Brain
FLAIR MR image.
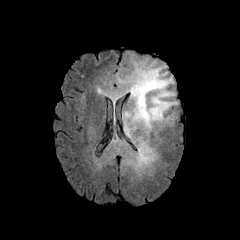
T1-weighted MRI.
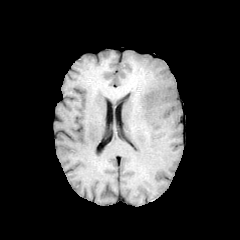
Post-contrast T1-weighted magnetic resonance.
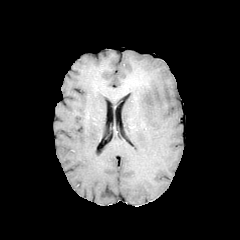
T2-weighted magnetic resonance.
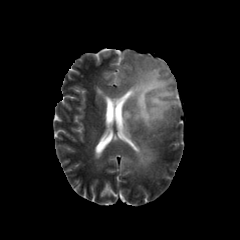
edema:
  - [109,62,178,135]
  - [136,142,153,164]
non-enhancing_tumor_core:
  - [127,111,143,122]
  - [129,72,149,110]